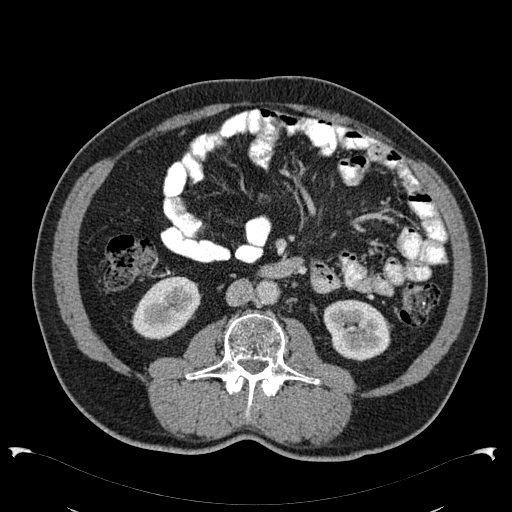

CT

Kidney — (132,276,200,338), (324,300,389,360).